Computed tomography.

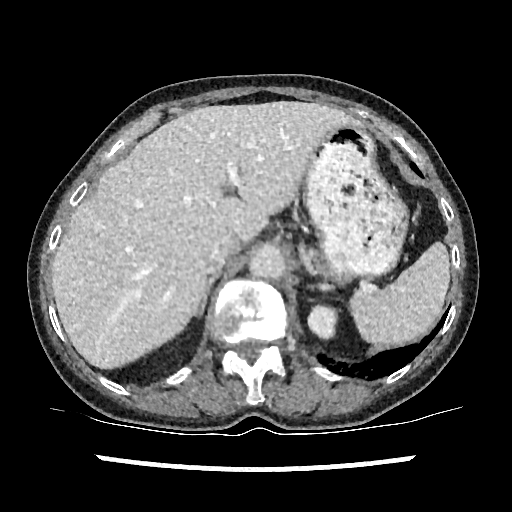

Liver — region(53, 103, 356, 368).